Brain, Image size 240x240, Slice index 56
FLAIR magnetic resonance.
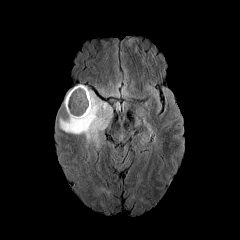
T1-weighted MR.
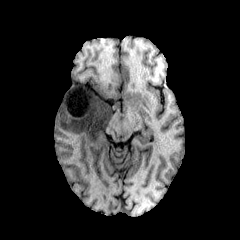
Post-contrast T1-weighted magnetic resonance.
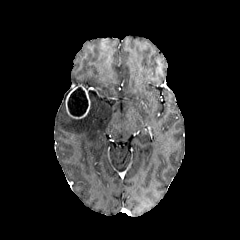
T2-weighted MRI.
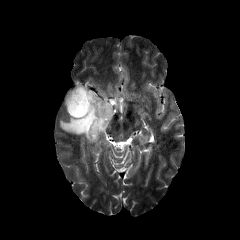
2 edema regions are located at l=97, t=89, r=109, b=98; l=59, t=90, r=112, b=150. The enhancing tumor is located at l=65, t=85, r=90, b=119. The non-enhancing tumor core is at l=68, t=87, r=87, b=117.